Computed tomography. Liver.

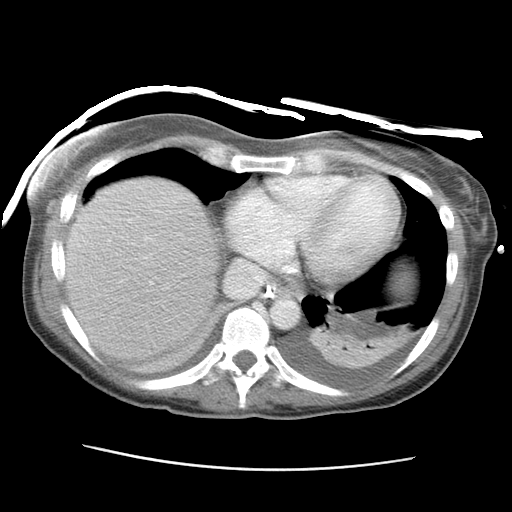

Segmented structures:
• liver: 64:178:218:360